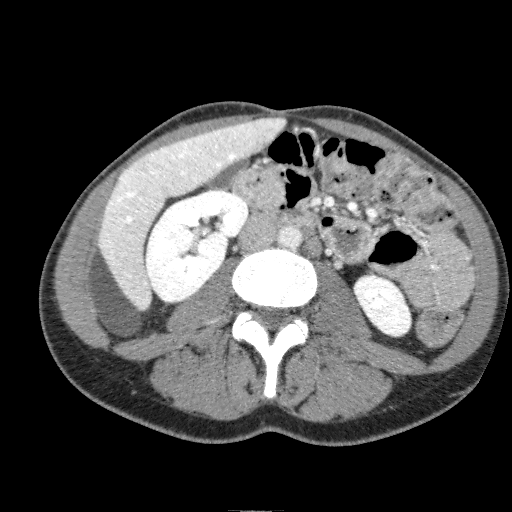

CT, 512x512

Liver — <box>98,117,285,309</box>.
Kidney — <box>354,276,410,335</box>, <box>146,191,247,301</box>.